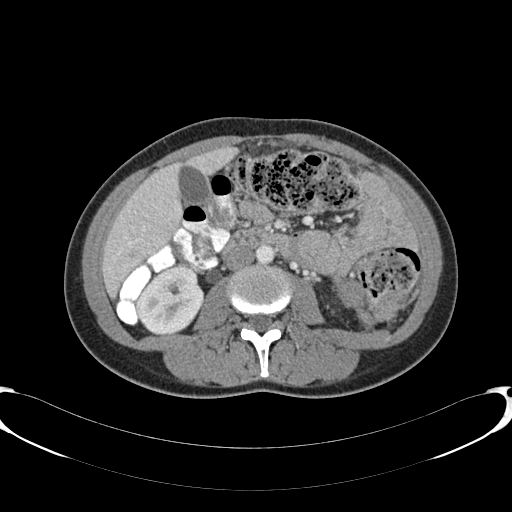
CT scan slice
Kidney at box(135, 267, 202, 333).
Liver at box(102, 147, 237, 297).